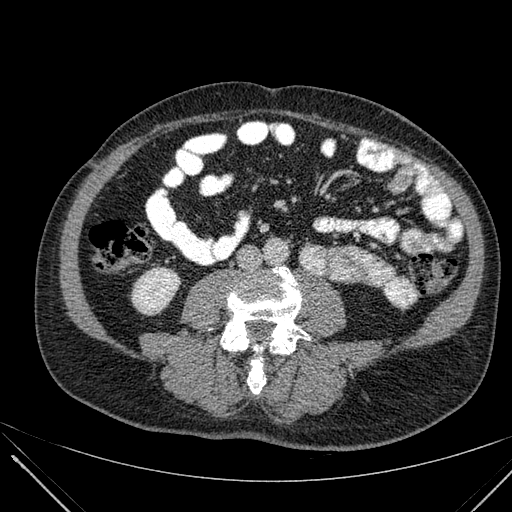

Abdomen. CT scan slice. • kidney: l=132, t=268, r=179, b=314